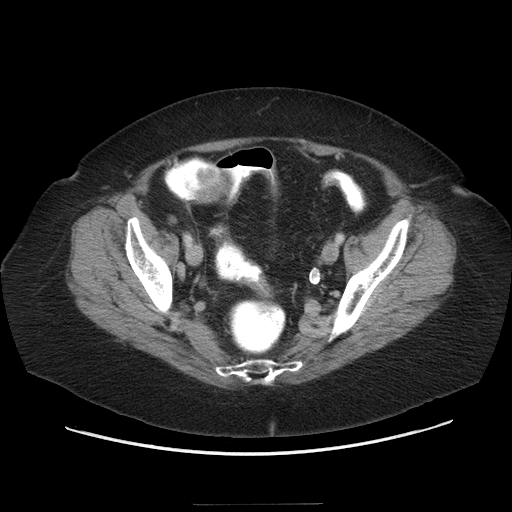

CT

colon_tumor:
  - 194:167:224:203